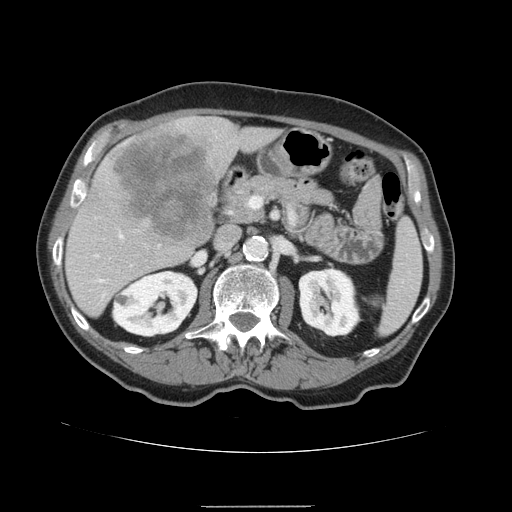 Liver, CT image

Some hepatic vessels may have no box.
liver tumor: rect(112, 124, 218, 246) | hepatic vessel: rect(250, 197, 255, 206); rect(120, 235, 122, 237)